FLAIR MR image.
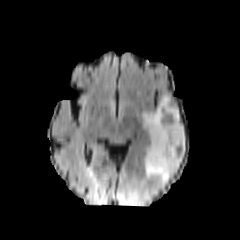
T1-weighted magnetic resonance.
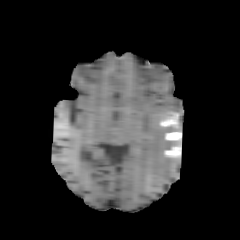
Post-contrast T1-weighted MRI.
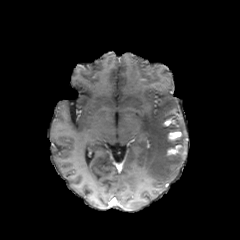
T2-weighted MR.
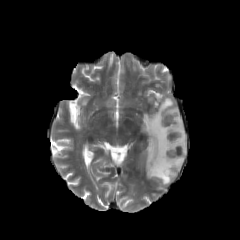
Head
{"enhancing_tumor": ["l=168, t=131, r=182, b=140", "l=167, t=145, r=182, b=154"], "non-enhancing_tumor_core": ["l=167, t=112, r=178, b=123"], "edema": ["l=142, t=94, r=186, b=184"]}